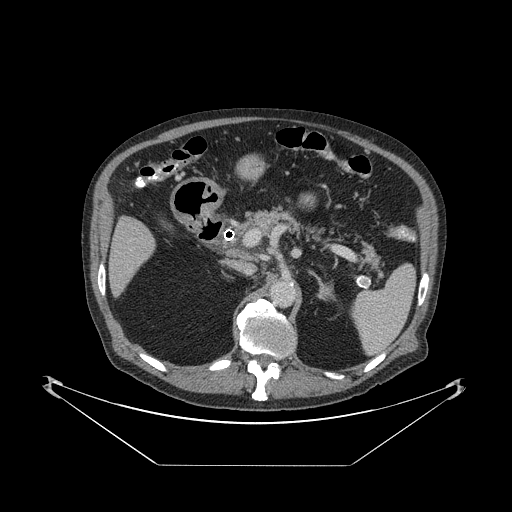
Computed tomography
Findings:
- pancreas: [x1=362, y1=242, x2=380, y2=277], [x1=219, y1=206, x2=326, y2=247]